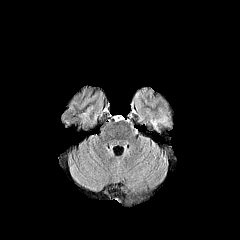
FLAIR MR image.
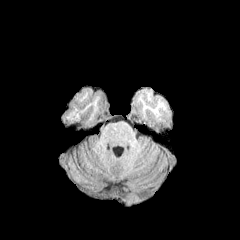
T1-weighted MR.
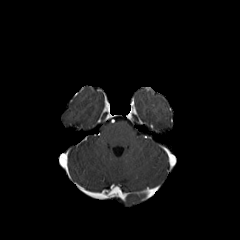
Same slice, post-contrast T1-weighted MR image.
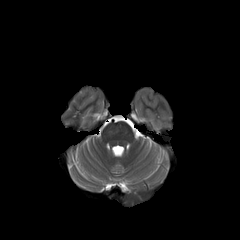
Same slice, T2-weighted MR image.
Brain. Image size 240x240.
Edema — 151 120 167 129.